Brain, Slice 131/155
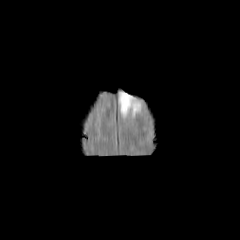
FLAIR MRI.
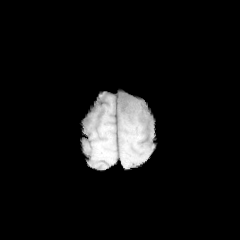
Same slice, T1-weighted MR image.
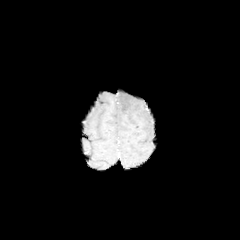
Post-contrast T1-weighted magnetic resonance.
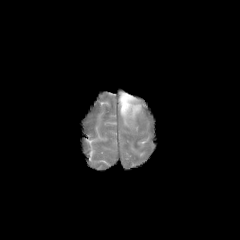
Same slice, T2-weighted MRI.
Edema: bounding box x1=118 y1=91 x2=142 y2=118.